Slice 38 of 89 | Abdomen | Image width 330 mm | CT
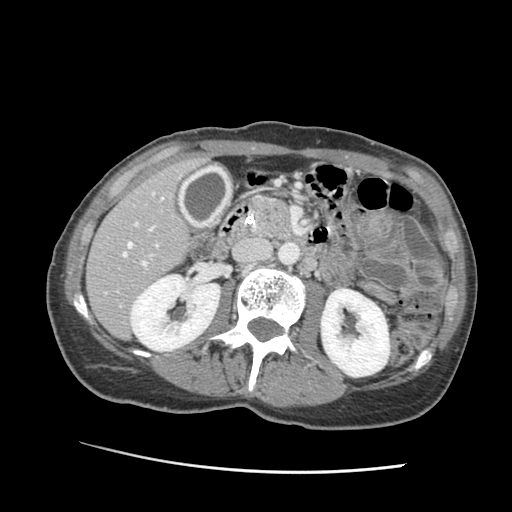 <segmentation>
  <pancreas>region(250, 195, 293, 240)</pancreas>
</segmentation>